CT slice; Thorax; Slice 498 of 689 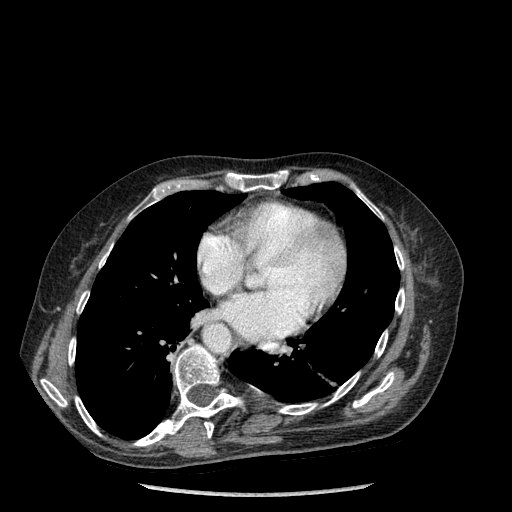
2 lung regions are located at (228,182,399,402), (75,190,243,439). 15 bone regions are bounded by (134,344,242,446), (227,170,288,191), (394,246,404,269), (279,372,359,414), (353,372,394,407), (375,330,387,356), (76,291,89,313), (352,185,383,219), (99,244,112,267), (395,288,404,313), (40,379,67,406), (128,188,160,219), (204,422,213,438), (68,338,75,365), (75,396,101,435).